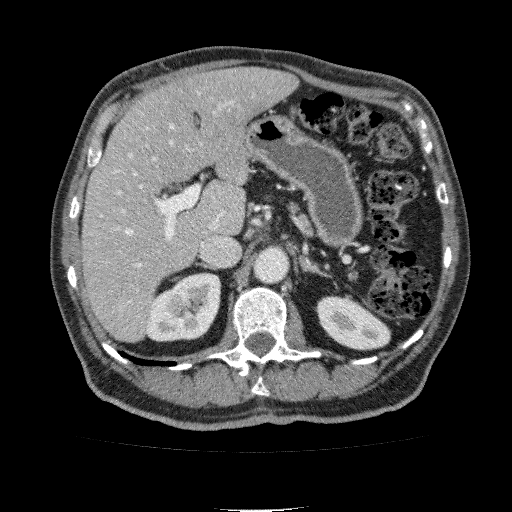 Abdomen; CT slice; Image size 512x512

Segmented structures:
- liver: 83, 67, 298, 342
- kidney: 147, 274, 219, 340; 318, 297, 389, 348